FLAIR MRI.
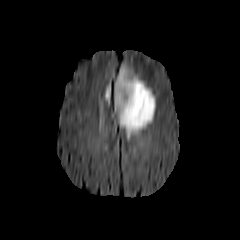
T1-weighted MR.
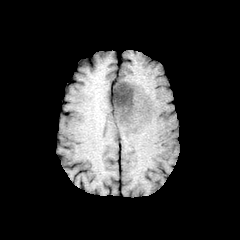
Post-contrast T1-weighted MR.
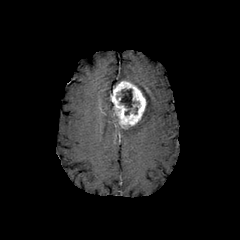
T2-weighted MRI.
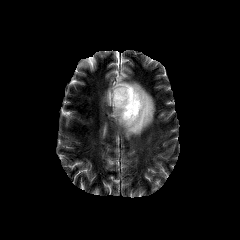
240x240 px | Brain
{"non-enhancing_tumor_core": ["[x1=120, y1=89, x2=139, y2=115]"], "edema": ["[x1=116, y1=65, x2=155, y2=139]", "[x1=104, y1=84, x2=110, y2=103]"], "enhancing_tumor": ["[x1=109, y1=81, x2=145, y2=127]"]}